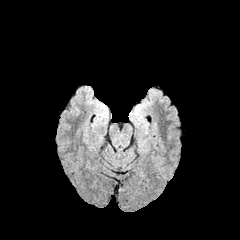
FLAIR MR image.
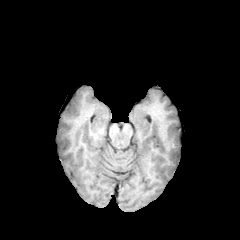
T1-weighted MRI of the same slice.
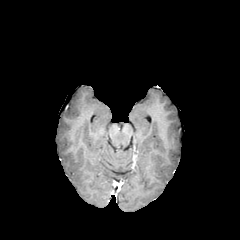
Post-contrast T1-weighted MRI.
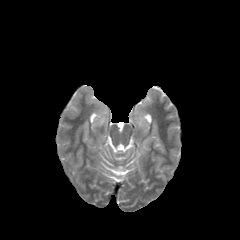
T2-weighted magnetic resonance of the same slice.
Brain.
Edema — x1=97, y1=108, x2=107, y2=123; x1=133, y1=110, x2=145, y2=130.